Image width 380 mm; CT slice

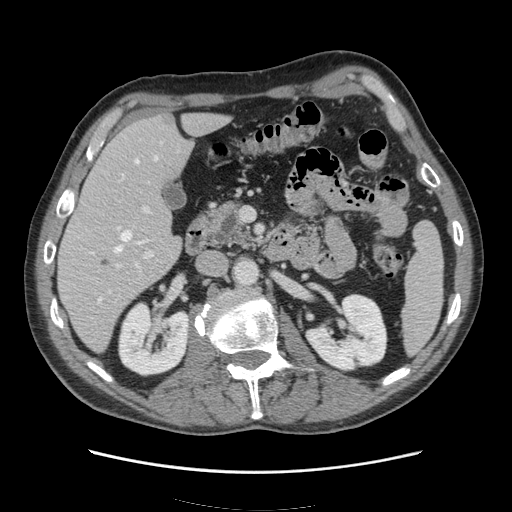
spleen:
  - (402,222,442,352)